FLAIR MR image.
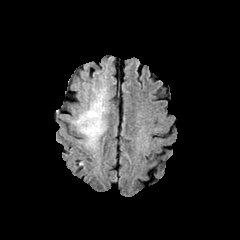
T1-weighted magnetic resonance.
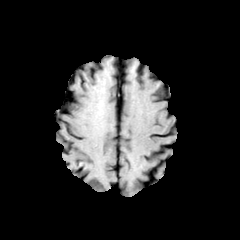
Post-contrast T1-weighted magnetic resonance.
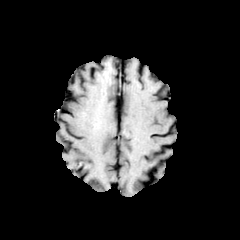
T2-weighted MR.
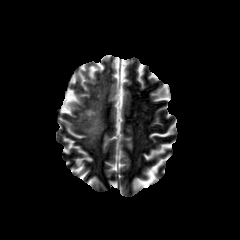
Brain, Image size 240x240
The non-enhancing tumor core lies within 93, 109, 100, 129. The edema is bounded by 76, 88, 105, 145.